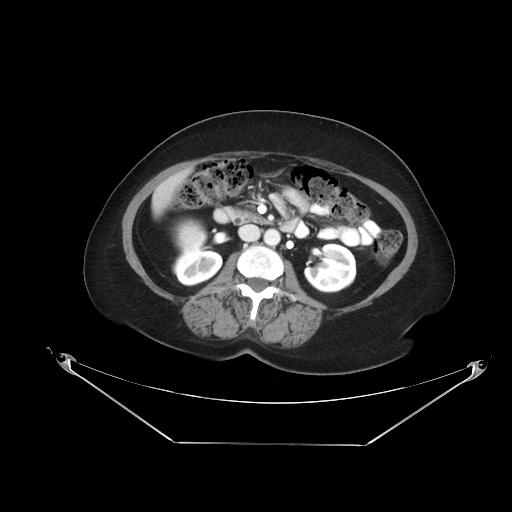

Liver. CT. Image size 512x512.

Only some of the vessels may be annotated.
{"liver_tumor": ["(x1=180, y1=224, x2=205, y2=246)"]}